Slice 34/61, CT image, 512x512, Abdomen, Field of view 405 mm wide, 5.00 mm slice spacing
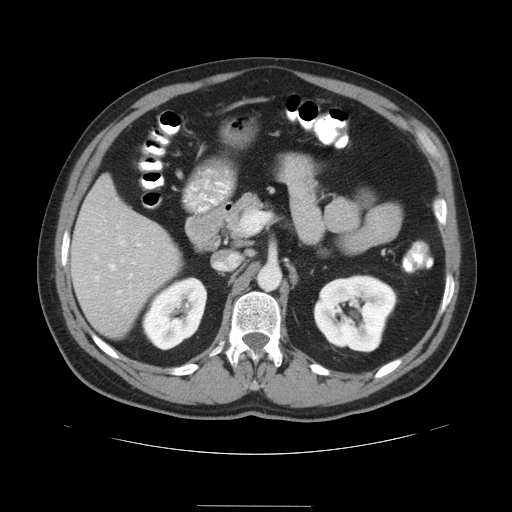

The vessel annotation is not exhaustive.
Hepatic vessel — [95, 273, 98, 281], [110, 265, 115, 270], [117, 226, 118, 227], [121, 260, 123, 261], [129, 274, 132, 278], [95, 257, 97, 260], [138, 244, 141, 246], [244, 213, 260, 229], [117, 291, 121, 294], [132, 261, 134, 263], [129, 285, 131, 287], [120, 240, 125, 245].